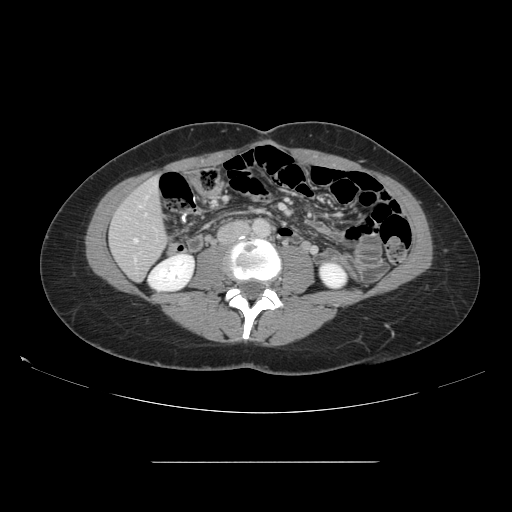 Computed tomography, Liver

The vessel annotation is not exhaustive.
{"hepatic_vessel": ["left=134, top=239, right=137, bottom=242", "left=134, top=255, right=136, bottom=263", "left=139, top=205, right=141, bottom=207", "left=146, top=195, right=148, bottom=198", "left=145, top=213, right=146, bottom=214"]}